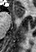 Magnetic resonance.
Anterior hippocampus — bbox=[13, 4, 24, 17].